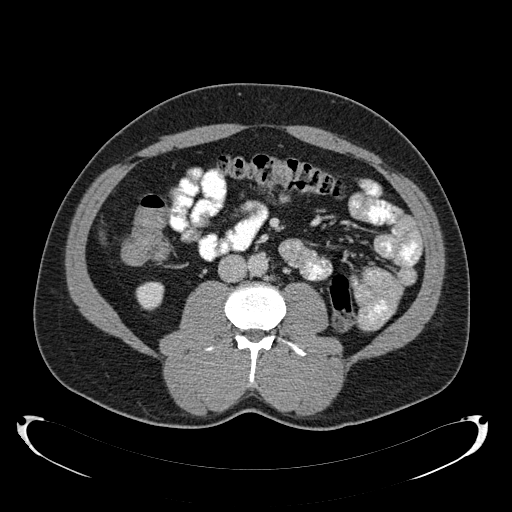
Abdomen. CT scan slice. 512x512 px.

kidney: box(137, 282, 163, 308)